240x240; Field of view 240x240 mm
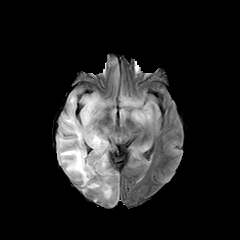
FLAIR magnetic resonance.
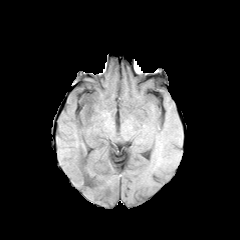
Same slice, T1-weighted MR image.
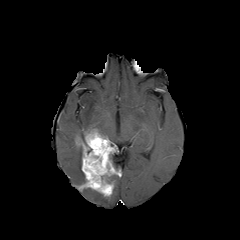
Post-contrast T1-weighted magnetic resonance.
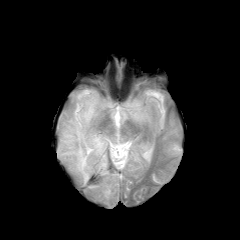
Same slice, T2-weighted MR.
Non-enhancing tumor core: left=104, top=174, right=120, bottom=185; left=75, top=133, right=87, bottom=146; left=108, top=154, right=119, bottom=173.
Edema: left=120, top=96, right=151, bottom=122; left=133, top=146, right=146, bottom=157; left=57, top=92, right=107, bottom=184.
Enhancing tumor: left=82, top=132, right=119, bottom=196.